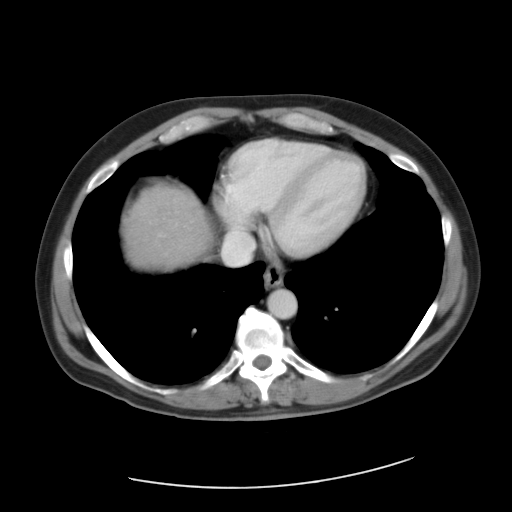
Liver, CT
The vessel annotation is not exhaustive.
hepatic_vessel:
  - 241,242,251,247
  - 250,249,251,253
  - 174,200,175,201
  - 223,254,229,263
  - 158,234,162,236